Liver, Slice index 125, 512x512 px, CT scan slice 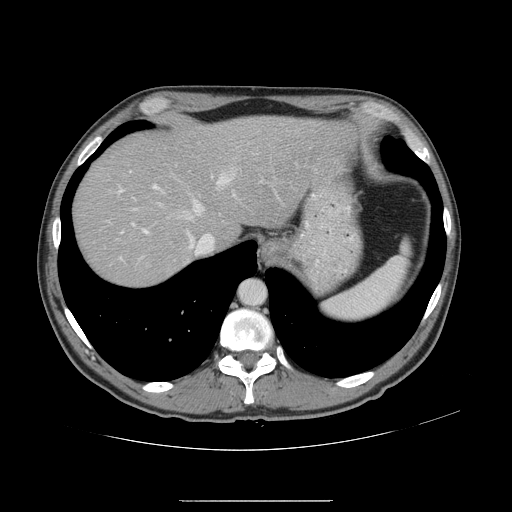

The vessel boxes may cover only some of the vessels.
Hepatic vessel: (187, 232, 213, 248), (133, 224, 134, 225), (119, 188, 122, 192), (218, 173, 233, 185), (153, 185, 157, 188), (120, 258, 121, 259), (193, 200, 203, 213), (260, 181, 261, 182), (143, 229, 146, 232), (184, 216, 191, 218).